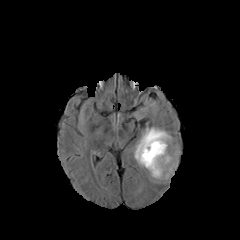
FLAIR MRI.
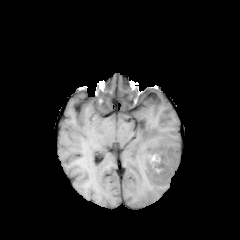
T1-weighted MR image of the same slice.
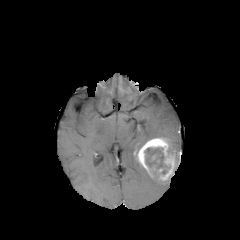
Same slice, post-contrast T1-weighted magnetic resonance.
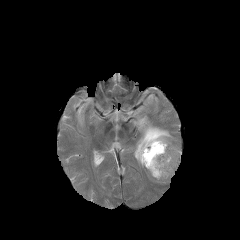
T2-weighted magnetic resonance of the same slice.
Brain, Image size 240x240
The enhancing tumor appears at rect(135, 137, 178, 181). 2 non-enhancing tumor core regions are located at rect(145, 147, 170, 174); rect(136, 136, 160, 153). The edema lies within rect(130, 121, 181, 166).